Image size 240x240, Head, Slice 42 of 155
FLAIR MR.
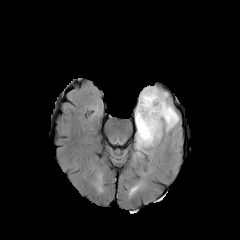
T1-weighted MR.
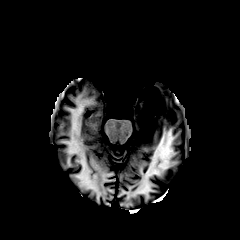
Post-contrast T1-weighted MRI.
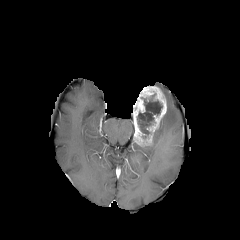
T2-weighted magnetic resonance.
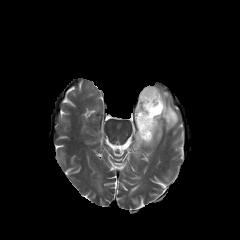
Segmented structures:
• non-enhancing tumor core: bbox(137, 98, 162, 134)
• edema: bbox(142, 92, 178, 147)
• enhancing tumor: bbox(134, 86, 166, 145)